Slice index 646, CT 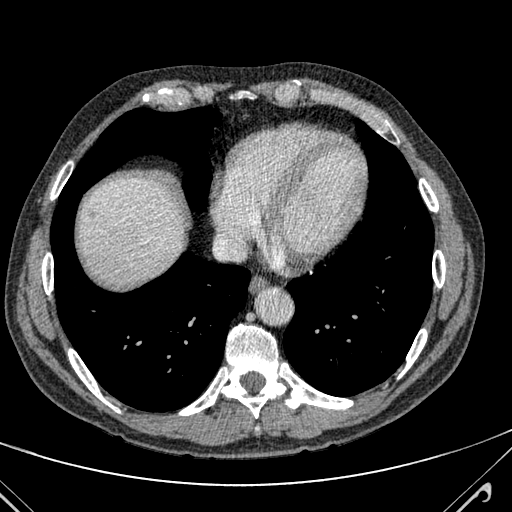

liver: 79, 178, 183, 282